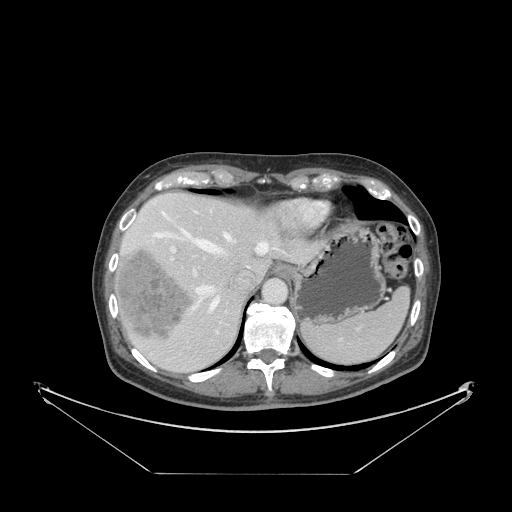
Abdomen; 512x512; CT scan slice
{"spleen": ["302:287:410:365"]}